Image width 472 mm. CT scan slice. Slice 29/81. 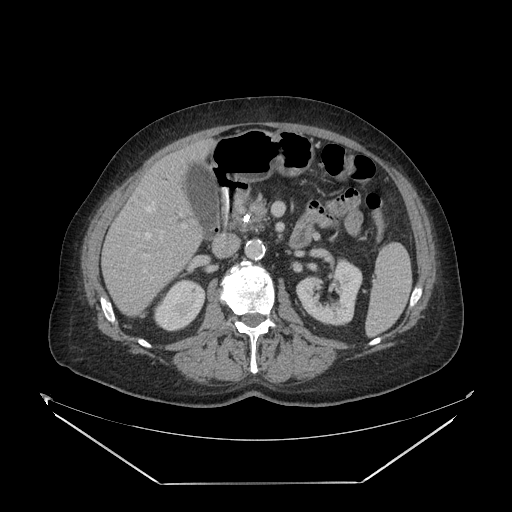
pancreas: box(244, 199, 269, 232) | pancreatic tumor: box(251, 200, 266, 225)